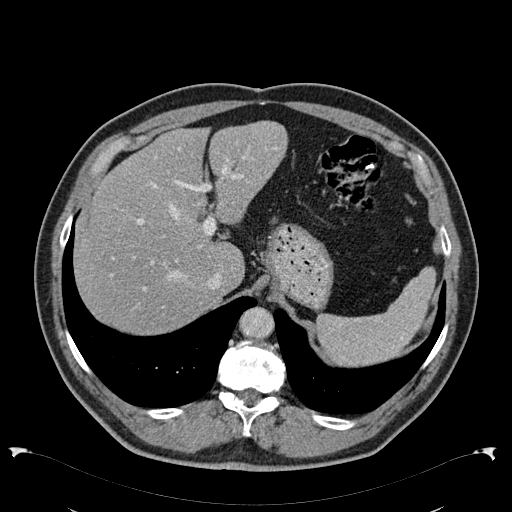
CT

Liver: bounding box left=75, top=128, right=243, bottom=332; left=209, top=122, right=286, bottom=226.